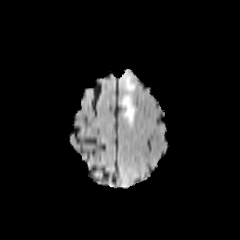
FLAIR magnetic resonance.
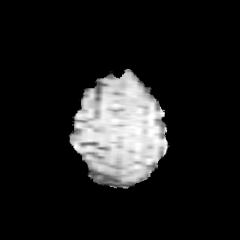
T1-weighted MR image.
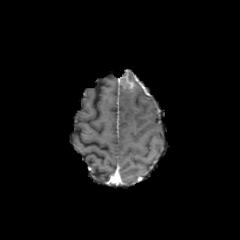
Same slice, post-contrast T1-weighted MR.
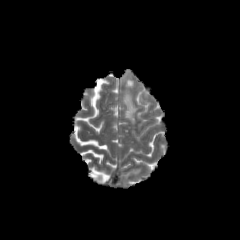
T2-weighted MR of the same slice.
Brain
The edema appears at left=121, top=90, right=138, bottom=123. The enhancing tumor is at left=120, top=73, right=134, bottom=92.